Slice 44/110 | MRI
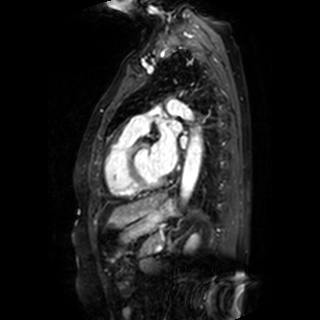 Segmented structures:
• left atrium: [153, 131, 176, 172], [180, 136, 186, 148], [172, 121, 181, 130]